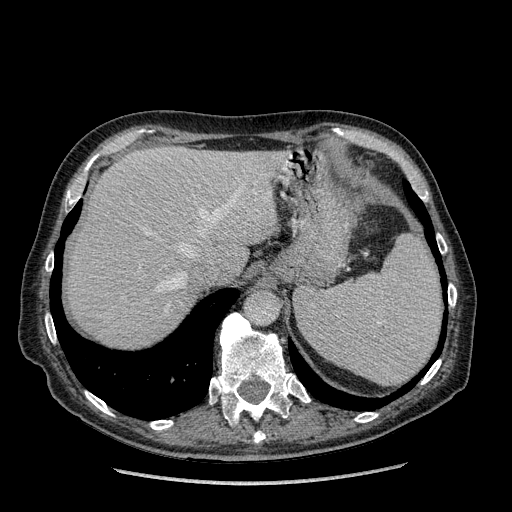

CT scan slice. Abdomen.

Liver at [68,147,285,348].